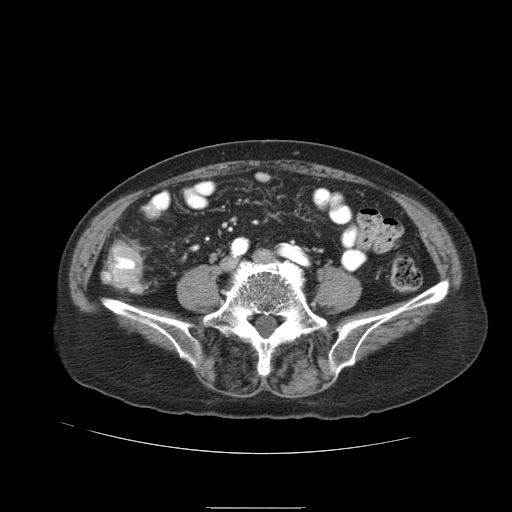
CT image
Annotated regions:
- colon tumor: [x1=101, y1=242, x2=142, y2=287]